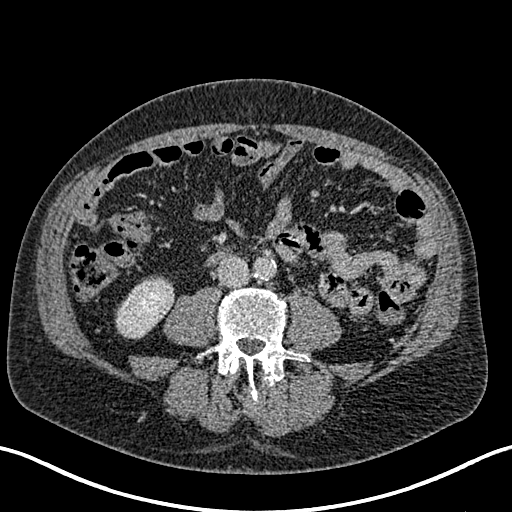
Computed tomography | Image size 512x512
Kidney = (x1=119, y1=281, x2=171, y2=337).